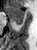

MR; Medial temporal lobe
{"anterior_hippocampus": ["(6, 6, 24, 20)"], "posterior_hippocampus": ["(14, 21, 22, 24)"]}